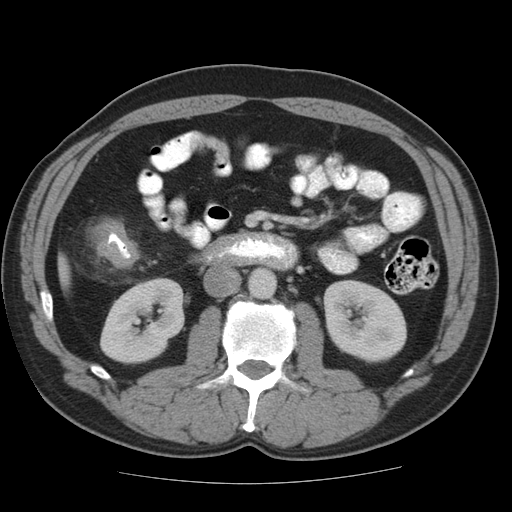 CT image
Colon tumor: (92, 221, 138, 266).